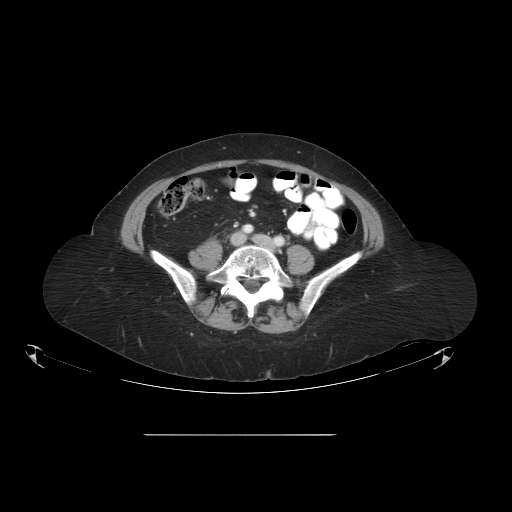
CT slice, 512x512
<segmentation>
  <colon_tumor>left=168, top=186, right=190, bottom=215</colon_tumor>
</segmentation>